Abdomen; CT image
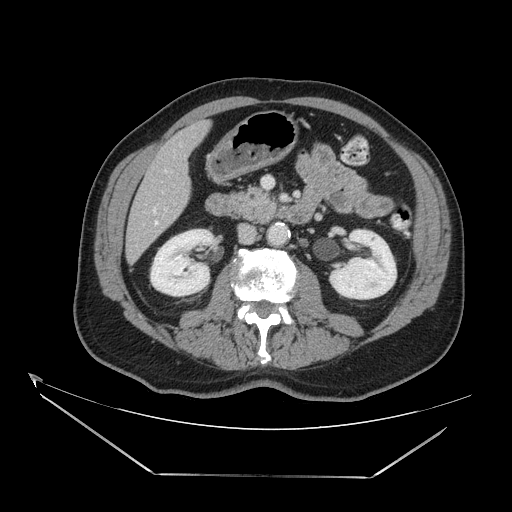
The pancreas lies within {"x1": 233, "y1": 189, "x2": 275, "y2": 222}.